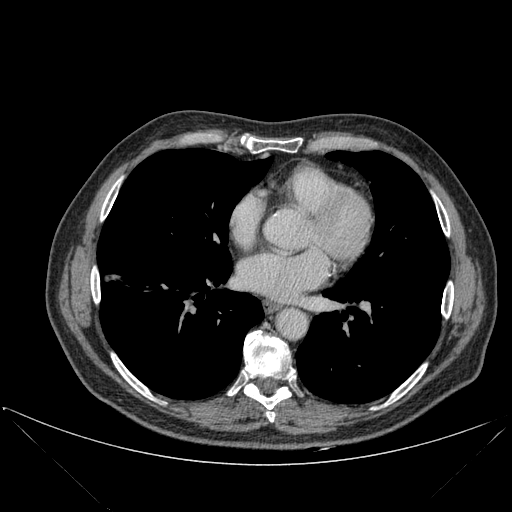
Chest; CT slice
lung: x1=296 y1=151 x2=449 y2=403, x1=97 y1=149 x2=268 y2=399 | bone: x1=111 y1=353 x2=154 y2=399, x1=244 y1=384 x2=291 y2=422, x1=100 y1=178 x2=121 y2=220, x1=228 y1=330 x2=295 y2=395, x1=434 y1=195 x2=449 y2=236, x1=441 y1=281 x2=453 y2=318, x1=91 y1=266 x2=100 y2=303, x1=247 y1=137 x2=302 y2=153, x1=384 y1=364 x2=427 y2=405